CT, Slice 296/391, Abdomen, 512x512
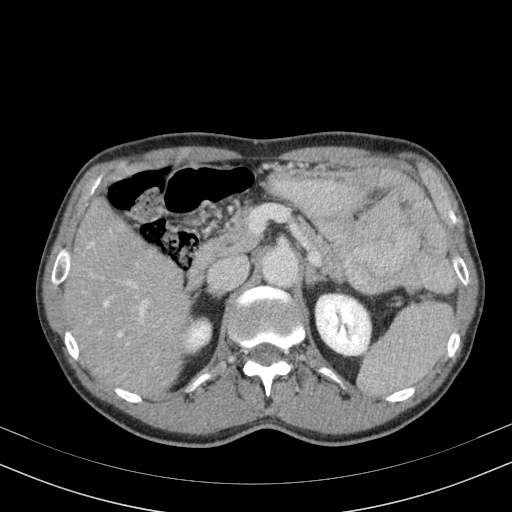 The liver is located at x1=64 y1=196 x2=191 y2=395. 2 kidney regions appear at x1=316 y1=295 x2=369 y2=354, x1=187 y1=325 x2=209 y2=346.